Slice index 93. CT.

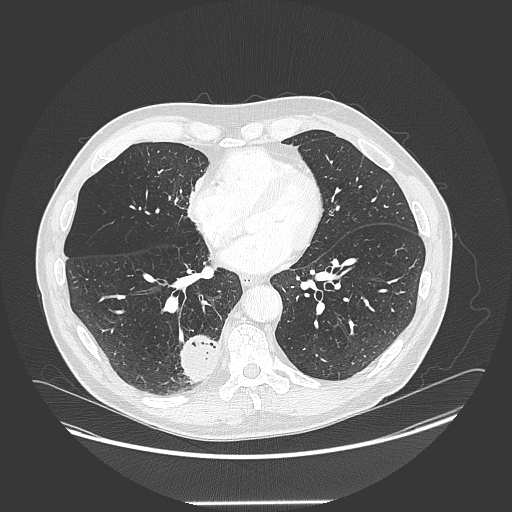

Lung tumor: bounding box l=180, t=335, r=217, b=384.